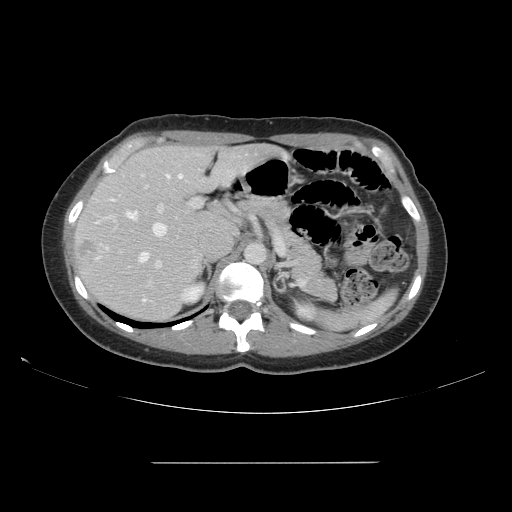

512x512. CT scan slice.
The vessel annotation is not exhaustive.
<segmentation partial="true">
  <hepatic_vessel shown="15" total="17">left=96, top=252, right=101, bottom=259; left=113, top=219, right=116, bottom=223; left=143, top=297, right=146, bottom=302; left=145, top=185, right=147, bottom=187; left=179, top=175, right=182, bottom=178; left=110, top=198, right=115, bottom=201; left=125, top=210, right=137, bottom=219; left=104, top=247, right=108, bottom=249; left=166, top=175, right=169, bottom=177; left=95, top=221, right=99, bottom=223; left=155, top=261, right=160, bottom=267; left=191, top=198, right=201, bottom=207; left=157, top=204, right=162, bottom=211; left=153, top=223, right=166, bottom=236; left=139, top=252, right=148, bottom=262</hepatic_vessel>
  <liver_tumor>left=79, top=241, right=96, bottom=257</liver_tumor>
</segmentation>